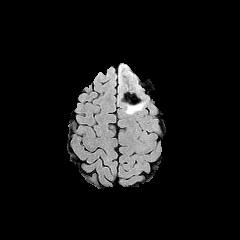
FLAIR magnetic resonance.
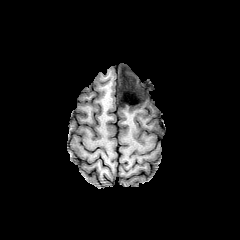
Same slice, T1-weighted MRI.
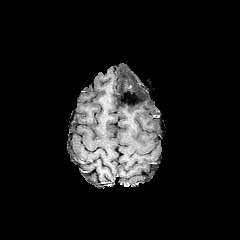
Post-contrast T1-weighted MRI of the same slice.
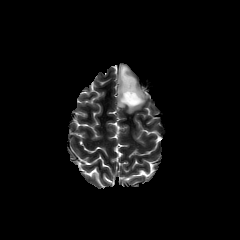
T2-weighted MR.
Brain.
Edema — 118:67:147:114.
Non-enhancing tumor core — 121:76:138:103.